T2-weighted MRI.
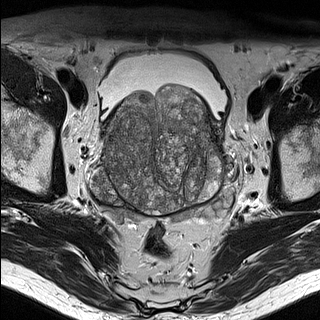
ADC MR image.
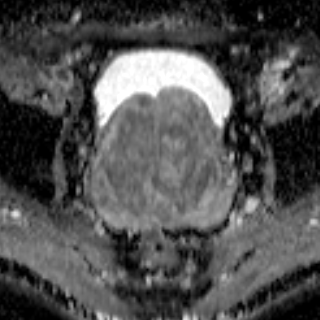
Prostate.
<segmentation>
  <prostate_transition_zone>90,87,221,213</prostate_transition_zone>
</segmentation>